Field of view 240x240 mm
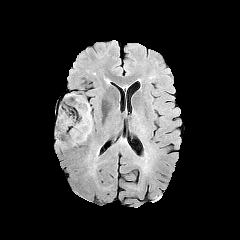
FLAIR MRI.
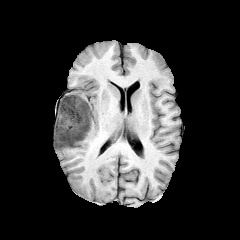
Same slice, T1-weighted magnetic resonance.
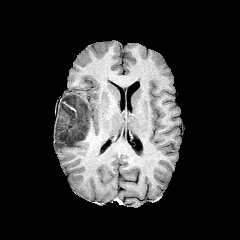
Post-contrast T1-weighted MR image of the same slice.
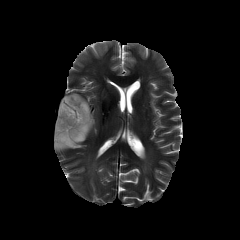
Same slice, T2-weighted MRI.
Segmented structures:
* non-enhancing tumor core: rect(55, 94, 92, 149)